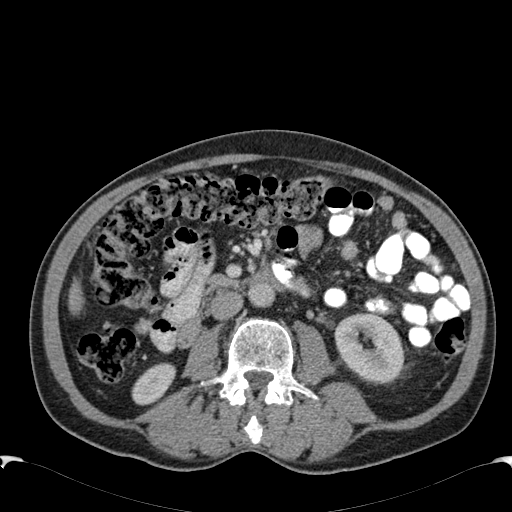 CT image. 2 kidney regions are bounded by (x1=132, y1=364, x2=175, y2=404), (x1=333, y1=313, x2=403, y2=382). The liver is at (x1=69, y1=280, x2=84, y2=313).